CT image, Slice 412 of 846, Abdomen, Field of view 387 mm wide, 0.80 mm slice spacing
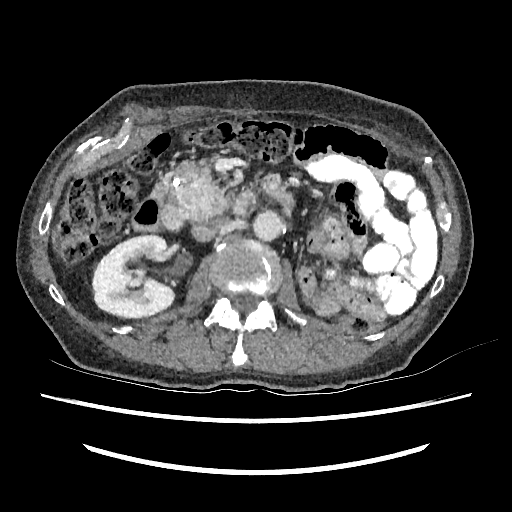 The kidney appears at x1=93, y1=236, x2=173, y2=317.